512x512 | CT | Chest

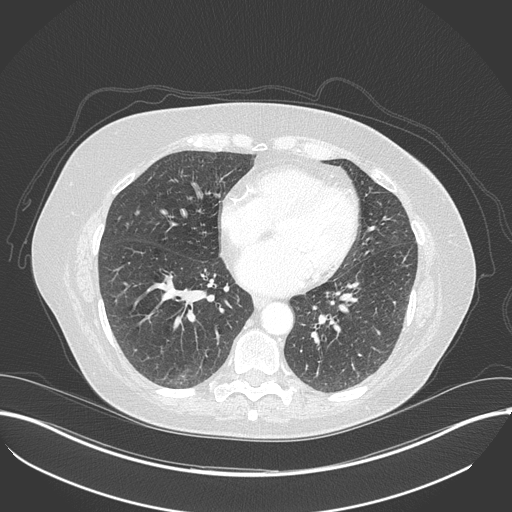

lung tumor: left=176, top=369, right=188, bottom=381